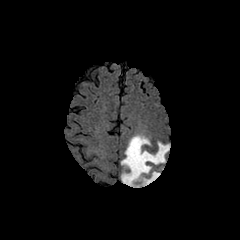
FLAIR MR image.
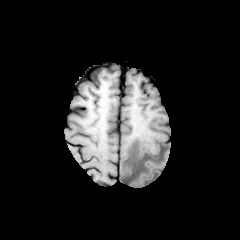
T1-weighted MR image.
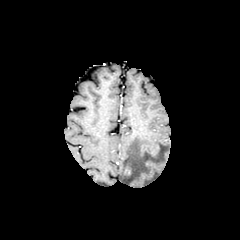
Same slice, post-contrast T1-weighted magnetic resonance.
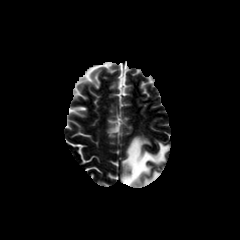
T2-weighted MR image.
edema:
  - [120, 135, 169, 187]